Head; Image size 240x240
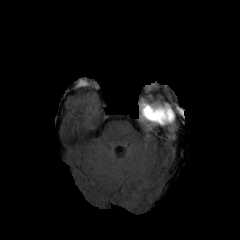
FLAIR magnetic resonance.
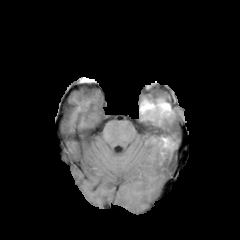
T1-weighted MRI.
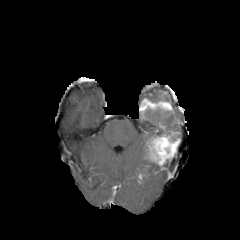
Same slice, post-contrast T1-weighted MR.
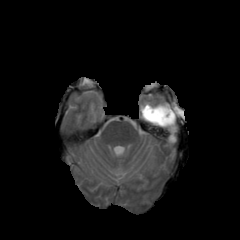
T2-weighted MRI.
edema:
  - [139, 106, 183, 131]
non-enhancing_tumor_core:
  - [153, 138, 170, 158]
  - [139, 110, 174, 121]
enhancing_tumor:
  - [139, 100, 173, 117]
  - [160, 132, 175, 155]